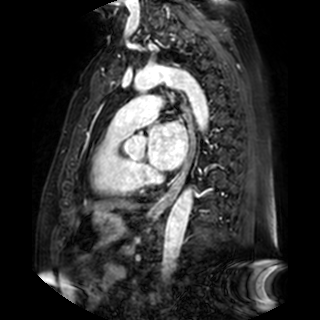 320x320 px, MR
<segmentation>
  <left_atrium>[148, 122, 187, 169]</left_atrium>
</segmentation>